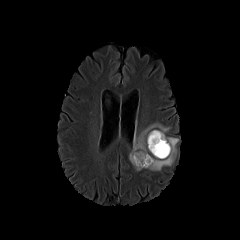
FLAIR MRI.
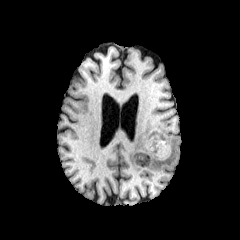
T1-weighted MRI.
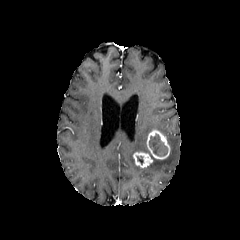
Post-contrast T1-weighted MR image.
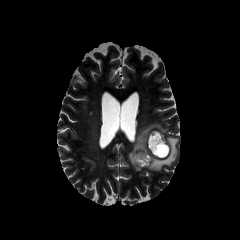
T2-weighted MR of the same slice.
240x240. Head.
Enhancing tumor = 132,151,153,168; 146,130,170,159.
Non-enhancing tumor core = 149,134,168,156.
Edema = 128,122,171,171; 147,137,178,171.